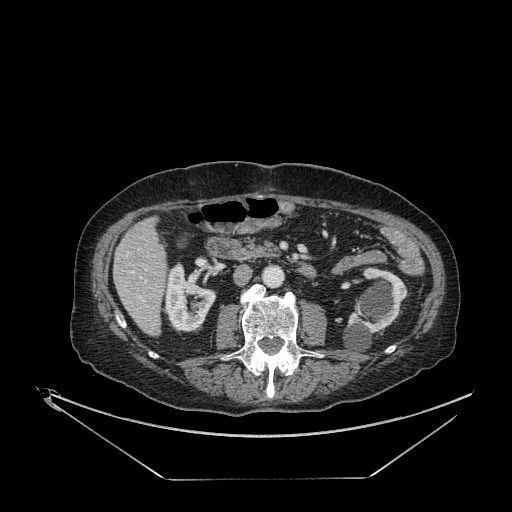 CT slice
Liver: x1=113, y1=219, x2=166, y2=335.
Kidney: x1=348, y1=268, x2=406, y2=332; x1=165, y1=264, x2=215, y2=330; x1=195, y1=258, x2=207, y2=268.